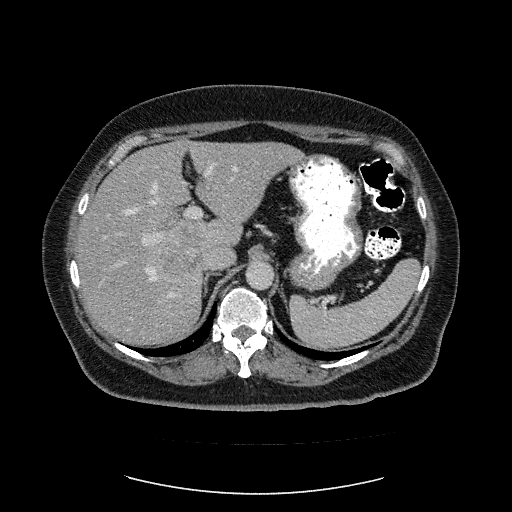

Abdomen | CT image | Image size 512x512

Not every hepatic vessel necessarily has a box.
- hepatic vessel (top 15 of 18): l=151, t=201, r=155, b=204; l=233, t=167, r=237, b=170; l=184, t=182, r=186, b=183; l=151, t=183, r=157, b=192; l=124, t=208, r=137, b=213; l=107, t=214, r=109, b=215; l=142, t=233, r=162, b=244; l=231, t=178, r=233, b=179; l=205, t=163, r=215, b=175; l=146, t=267, r=156, b=280; l=103, t=236, r=107, b=238; l=185, t=206, r=202, b=217; l=116, t=233, r=122, b=235; l=114, t=261, r=124, b=266; l=169, t=292, r=176, b=296
- liver tumor: l=162, t=254, r=203, b=276; l=177, t=229, r=205, b=250